FLAIR MR.
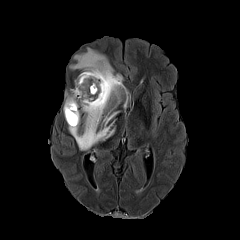
T1-weighted MR image.
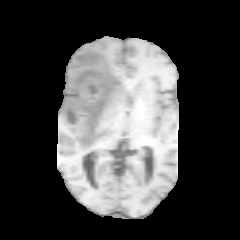
Post-contrast T1-weighted MR image.
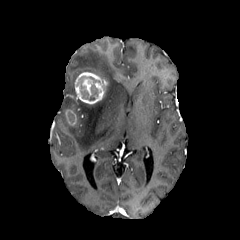
T2-weighted MR.
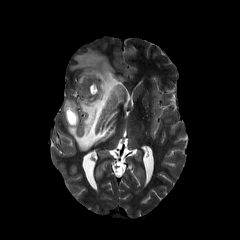
240x240 px
enhancing_tumor:
  - (64, 105, 78, 125)
  - (75, 72, 104, 104)
edema:
  - (64, 89, 78, 110)
  - (68, 47, 127, 151)
non-enhancing_tumor_core:
  - (89, 84, 98, 101)
  - (76, 75, 100, 88)